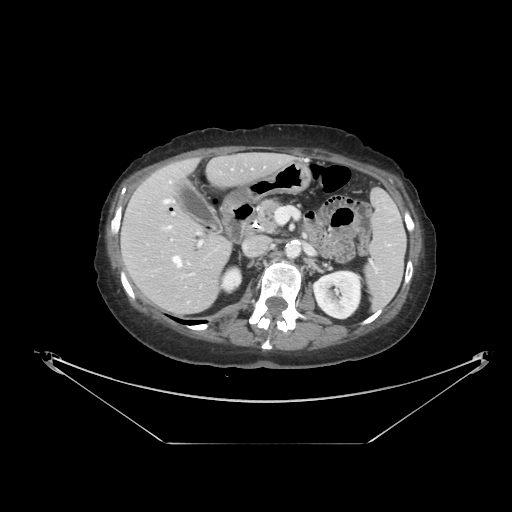
CT slice, 512x512

pancreas:
  - rect(258, 199, 279, 232)